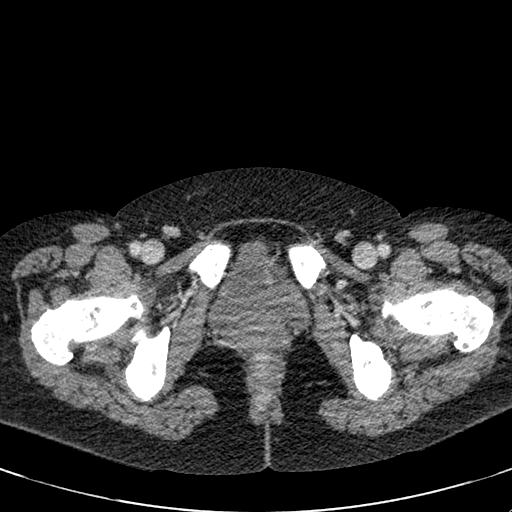
Image size 512x512 | Pelvis | CT slice

Urinary bladder: x1=207 y1=240 x2=307 y2=334.